T2-weighted magnetic resonance.
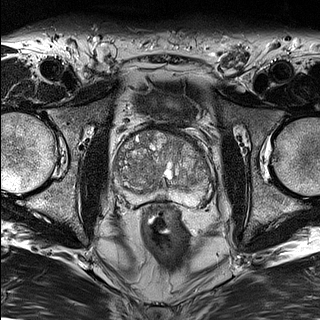
ADC MRI.
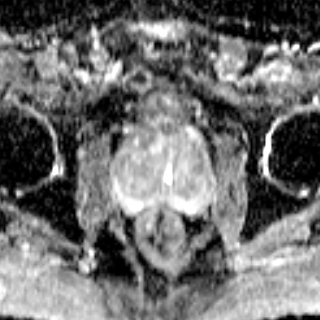
• prostate peripheral zone: 115,175,207,204
• prostate transition zone: 113,131,207,193